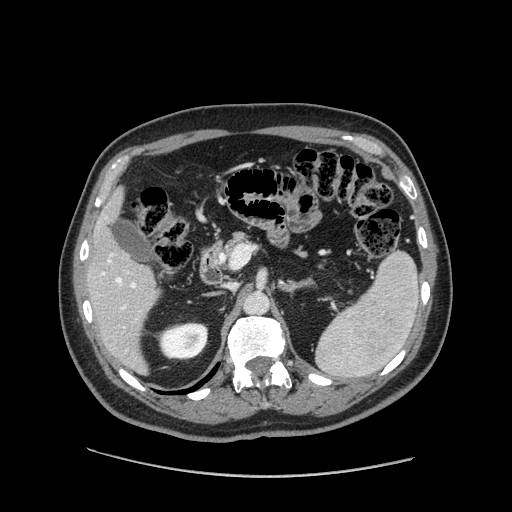 CT slice

pancreas: region(224, 233, 245, 255); region(300, 252, 307, 261)